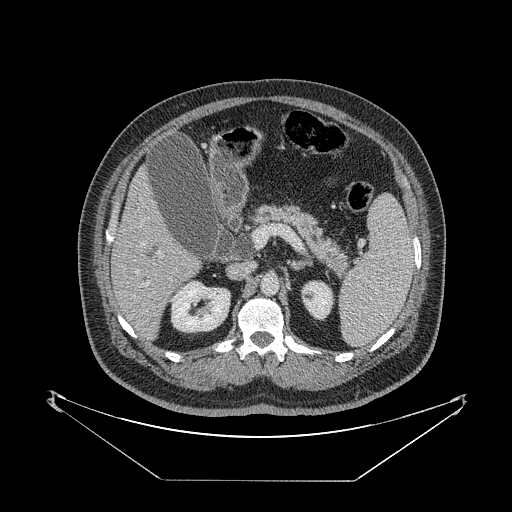

CT

Pancreas at (255, 206, 346, 271).